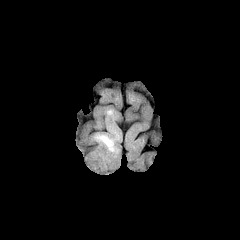
FLAIR MR image.
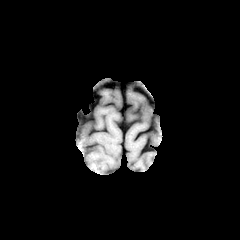
Same slice, T1-weighted MR.
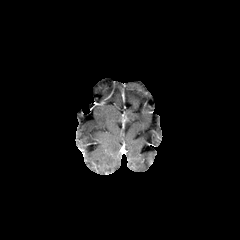
Post-contrast T1-weighted MRI.
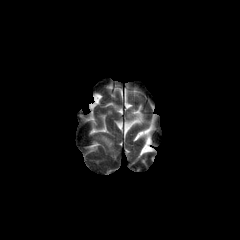
T2-weighted MR image of the same slice.
Brain.
The edema is at region(96, 135, 113, 149).